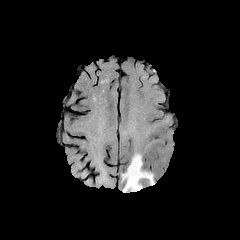
FLAIR MR.
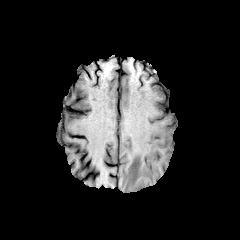
T1-weighted MR image.
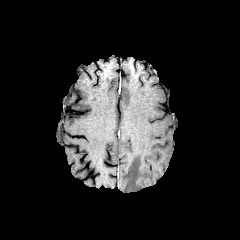
Post-contrast T1-weighted MR.
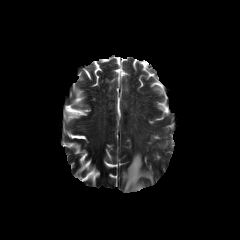
T2-weighted MR.
Segmented structures:
• edema: region(122, 154, 154, 192)